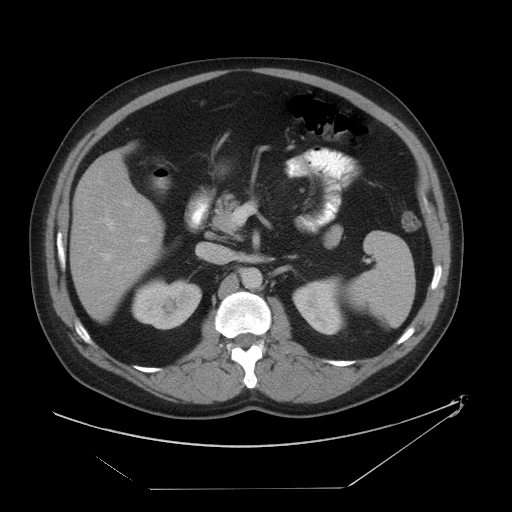

512x512 px | CT slice

Spleen = box(343, 231, 415, 326).